Head; 240x240 px; Slice 115/155
FLAIR MR image.
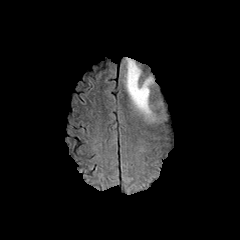
T1-weighted MR.
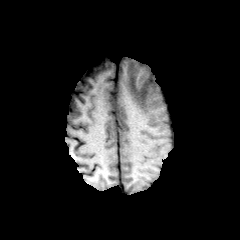
Post-contrast T1-weighted MR image.
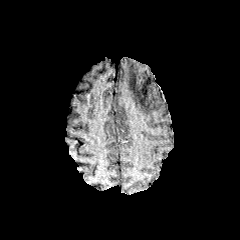
T2-weighted MRI.
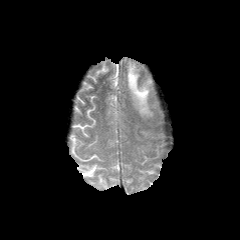
Edema — left=126, top=58, right=152, bottom=116.